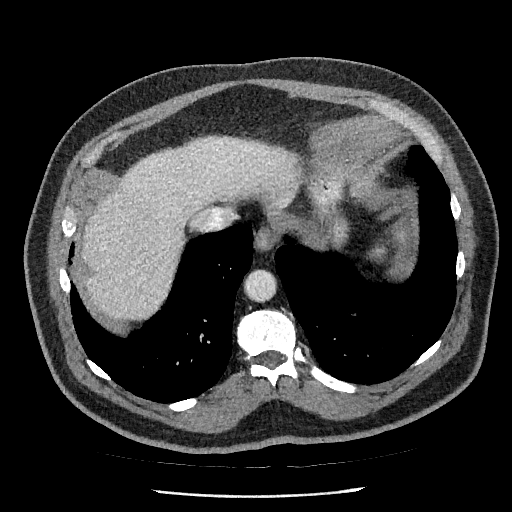
CT; Liver

{
  "liver": [
    "<box>224,207,231,215</box>",
    "<box>82,137,301,318</box>"
  ]
}